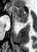 MRI | 37x52 px
Posterior hippocampus: bounding box left=20, top=22, right=24, bottom=22.
Anterior hippocampus: bounding box left=8, top=5, right=27, bottom=21.